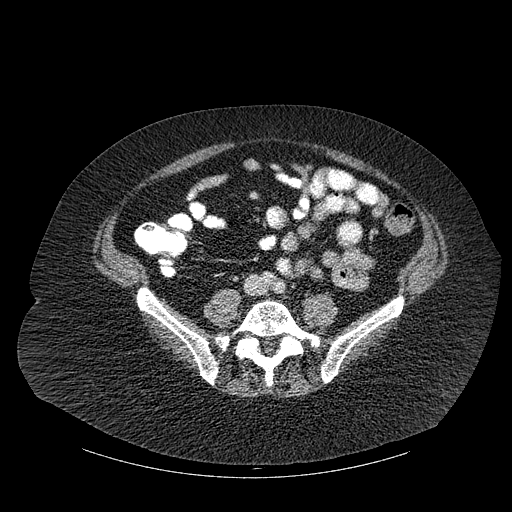 CT scan slice
4 bone regions appear at {"x1": 216, "y1": 336, "x2": 229, "y2": 349}, {"x1": 321, "y1": 296, "x2": 403, "y2": 382}, {"x1": 235, "y1": 301, "x2": 319, "y2": 385}, {"x1": 137, "y1": 288, "x2": 217, "y2": 384}.